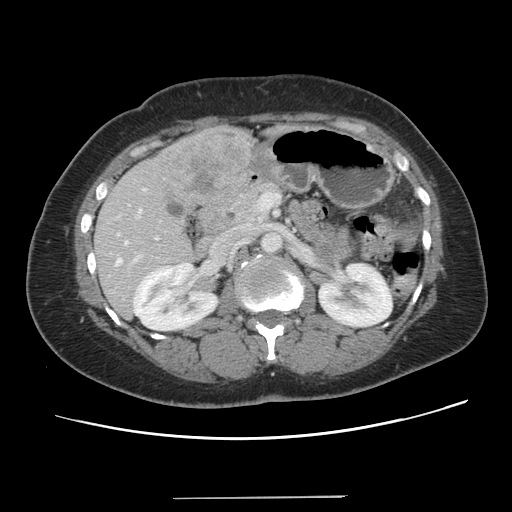 Liver | 512x512 px | Computed tomography
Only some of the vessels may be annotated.
{
  "hepatic_vessel": [
    "left=137, top=209, right=141, bottom=218",
    "left=115, top=258, right=121, bottom=265",
    "left=117, top=233, right=119, bottom=235",
    "left=134, top=257, right=139, bottom=261",
    "left=155, top=237, right=157, bottom=239",
    "left=125, top=241, right=127, bottom=244",
    "left=117, top=216, right=119, bottom=217"
  ],
  "liver_tumor": [
    "left=165, top=132, right=241, bottom=197"
  ]
}